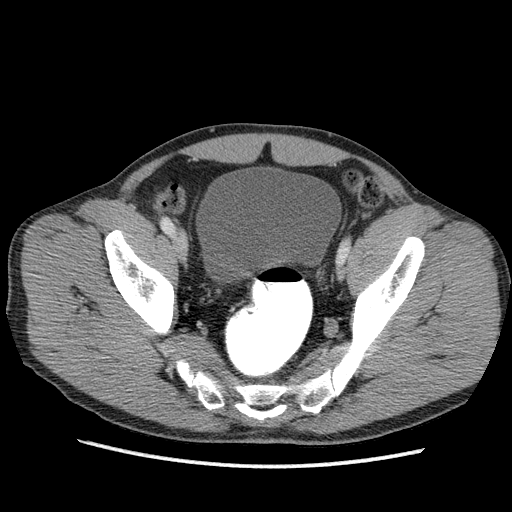 Lower abdomen; CT scan slice; 512x512

The urinary bladder is located at x1=196, y1=167, x2=341, y2=283.